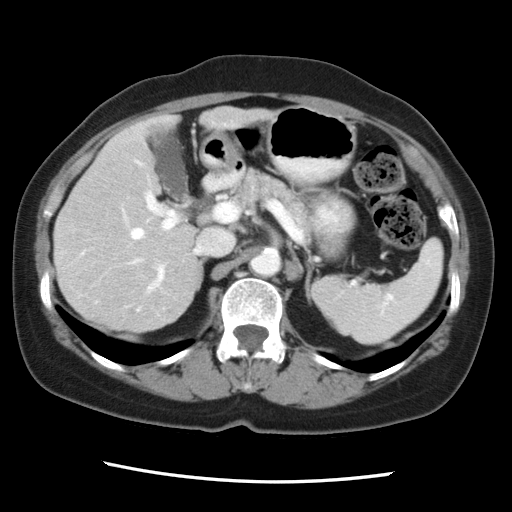

CT image. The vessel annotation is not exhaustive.
Findings:
* hepatic vessel: 122,207,145,240; 159,286,160,288; 213,196,239,221; 144,186,179,231; 153,261,165,275; 194,230,232,253; 139,308,140,310; 145,289,149,294; 127,257,143,264